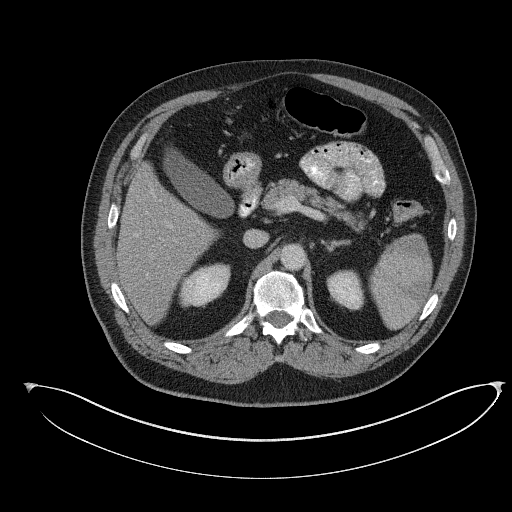 CT
The pancreas lies within {"x1": 263, "y1": 178, "x2": 364, "y2": 228}.